Hippocampus; MRI slice
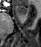
anterior hippocampus: (15,5,26,15)